Abdomen, Slice 76 of 168, CT

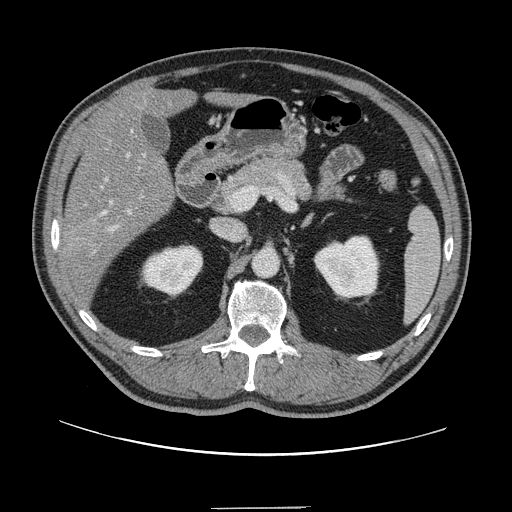
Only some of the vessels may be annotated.
liver tumor: 62:225:105:260 | hepatic vessel: 128:210:131:213, 101:211:106:215, 105:178:107:181, 143:154:145:156, 111:201:112:204, 101:186:103:188, 107:226:119:232, 127:154:129:156